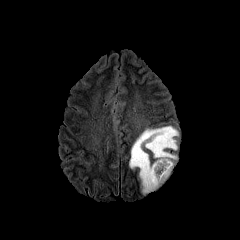
FLAIR MR.
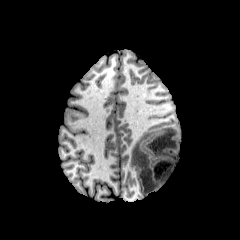
T1-weighted MRI.
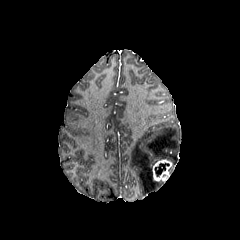
Post-contrast T1-weighted magnetic resonance.
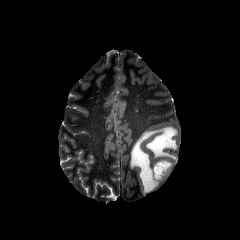
T2-weighted MR of the same slice.
The non-enhancing tumor core is at <bbox>154, 163, 169, 176</bbox>. The edema is bounded by <bbox>129, 126, 178, 193</bbox>. The enhancing tumor is located at <bbox>152, 158, 172, 182</bbox>.